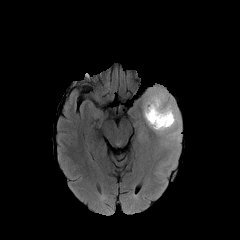
FLAIR magnetic resonance.
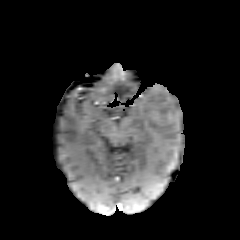
Same slice, T1-weighted MRI.
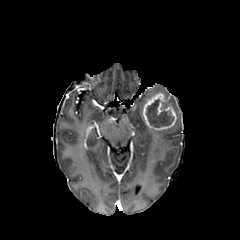
Post-contrast T1-weighted MR of the same slice.
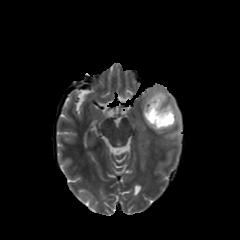
T2-weighted MRI.
The edema is at box=[141, 85, 182, 167]. 2 non-enhancing tumor core regions appear at box=[162, 97, 170, 108]; box=[147, 99, 173, 127]. The enhancing tumor lies within box=[142, 92, 176, 129].